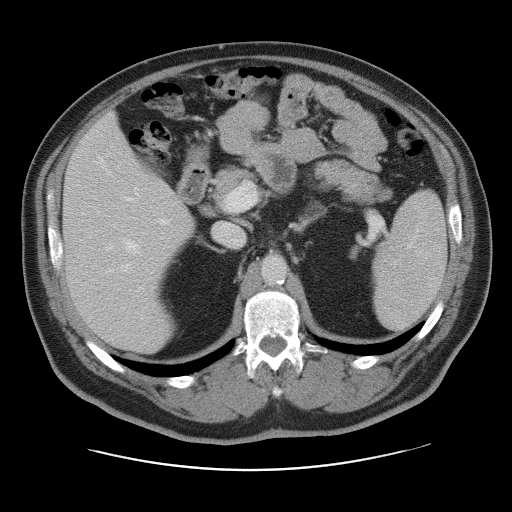 CT image
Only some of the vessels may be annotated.
Hepatic vessel: bounding box box=[123, 239, 138, 253]; box=[123, 185, 138, 201]; box=[155, 218, 169, 224]; box=[120, 264, 132, 270]; box=[230, 239, 241, 243]; box=[218, 224, 233, 236]; box=[100, 159, 103, 166]; box=[224, 183, 256, 211].